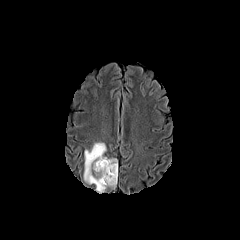
FLAIR MR image.
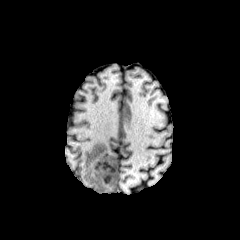
T1-weighted MRI.
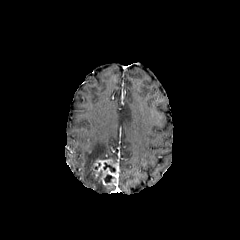
Post-contrast T1-weighted MRI of the same slice.
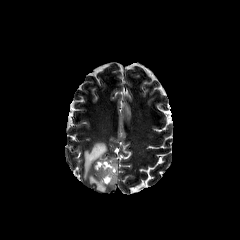
T2-weighted magnetic resonance.
Image size 240x240, Head
The enhancing tumor appears at l=93, t=159, r=117, b=185. 3 non-enhancing tumor core regions are bounded by l=103, t=163, r=115, b=171; l=104, t=174, r=114, b=183; l=89, t=163, r=102, b=182. The edema lies within l=83, t=141, r=107, b=191.